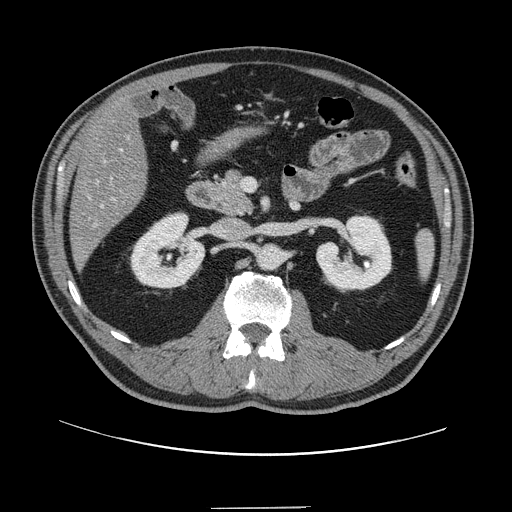

Computed tomography | Abdomen
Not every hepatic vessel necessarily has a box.
Annotated regions:
- liver tumor: x1=71, y1=207, x2=98, y2=233
- hepatic vessel: x1=127, y1=137, x2=129, y2=139; x1=96, y1=181, x2=98, y2=183; x1=112, y1=198, x2=115, y2=200; x1=120, y1=149, x2=122, y2=151; x1=101, y1=205, x2=103, y2=207; x1=104, y1=160, x2=105, y2=163